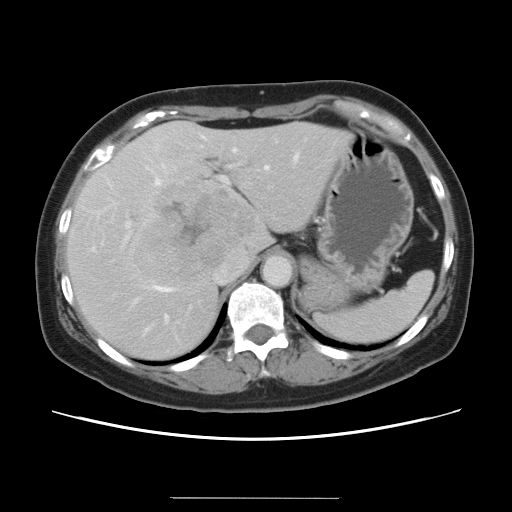
Computed tomography | Abdomen
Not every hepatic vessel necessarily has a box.
<segmentation partial="true">
  <liver_tumor>(x1=135, y1=182, x2=254, y2=288)</liver_tumor>
  <hepatic_vessel shown="15" total="18">(x1=227, y1=165, x2=234, y2=167), (x1=90, y1=247, x2=95, y2=251), (x1=294, y1=155, x2=297, y2=160), (x1=125, y1=222, x2=131, y2=228), (x1=124, y1=234, x2=128, y2=242), (x1=264, y1=166, x2=268, y2=170), (x1=232, y1=149, x2=235, y2=152), (x1=201, y1=136, x2=204, y2=139), (x1=220, y1=176, x2=228, y2=183), (x1=154, y1=179, x2=159, y2=185), (x1=145, y1=327, x2=149, y2=332), (x1=91, y1=211, x2=98, y2=216), (x1=155, y1=287, x2=171, y2=291), (x1=133, y1=300, x2=136, y2=303), (x1=164, y1=315, x2=167, y2=321)</hepatic_vessel>
</segmentation>